Head. Slice 77 of 155.
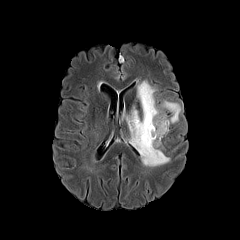
FLAIR MR image.
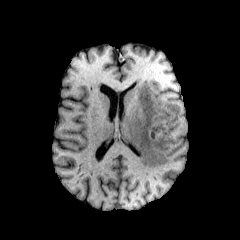
T1-weighted magnetic resonance.
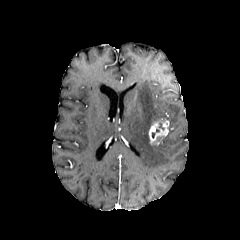
Post-contrast T1-weighted MR image.
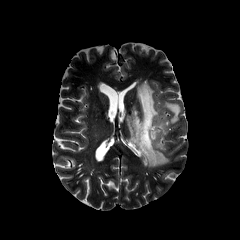
T2-weighted MRI.
enhancing tumor: box=[149, 118, 169, 144] | edema: box=[161, 100, 180, 123]; box=[126, 81, 170, 167] | non-enhancing tumor core: box=[152, 105, 173, 124]